Head. Image width 240 mm.
FLAIR MRI.
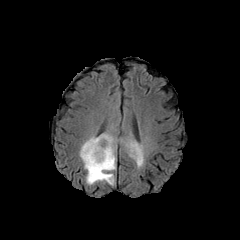
T1-weighted MR.
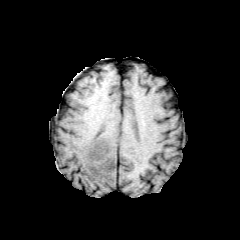
Post-contrast T1-weighted MR.
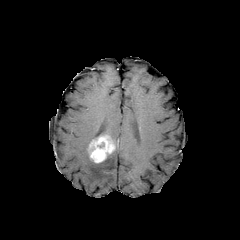
T2-weighted MR.
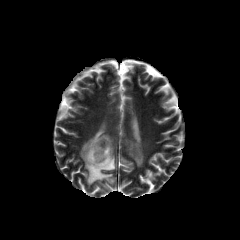
{
  "enhancing_tumor": [
    "rect(87, 135, 115, 163)"
  ],
  "edema": [
    "rect(100, 131, 144, 167)",
    "rect(79, 134, 117, 186)"
  ]
}